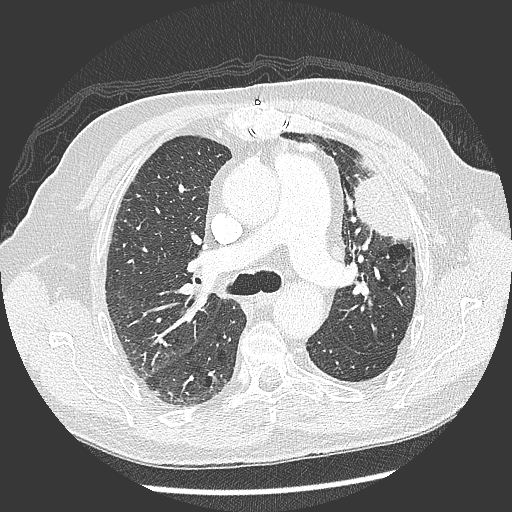

CT | Chest
The lung tumor is bounded by 353:156:411:239.